Slice 482 of 588; Field of view 351x351 mm; Computed tomography 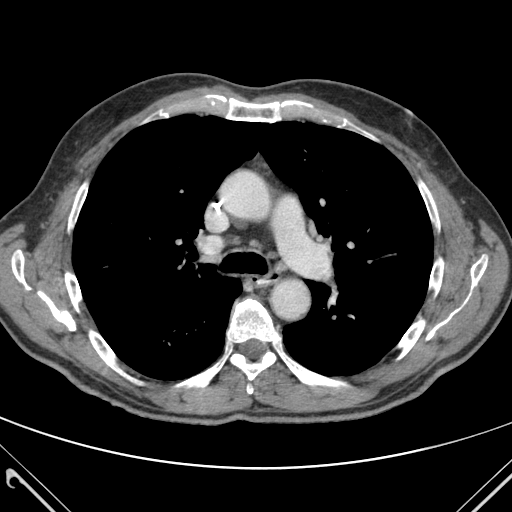 Bone at region(398, 320, 424, 358); region(89, 331, 129, 378); region(12, 250, 30, 289); region(321, 115, 353, 126); region(419, 182, 439, 229); region(471, 255, 487, 288); region(177, 346, 275, 386); region(38, 291, 75, 330); region(228, 299, 345, 386); region(429, 259, 443, 294); region(426, 294, 470, 339); region(155, 109, 173, 117); region(65, 273, 81, 311); region(206, 95, 312, 122); region(68, 183, 87, 228).
Lung at region(72, 114, 432, 379).